Head
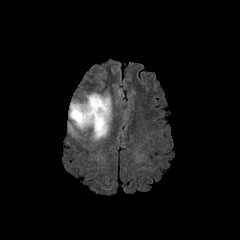
FLAIR MR.
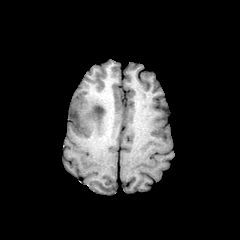
T1-weighted magnetic resonance of the same slice.
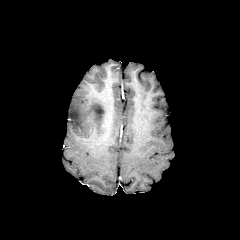
Post-contrast T1-weighted MR.
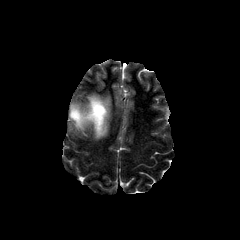
T2-weighted MRI.
edema: box=[69, 95, 105, 140] | non-enhancing tumor core: box=[89, 94, 110, 138]